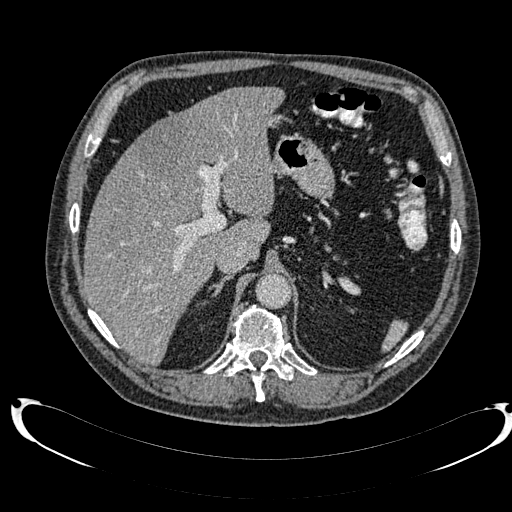

CT image | Abdomen
Focal liver lesion — left=135, top=118, right=197, bottom=178.
Liver — left=83, top=87, right=284, bottom=365.